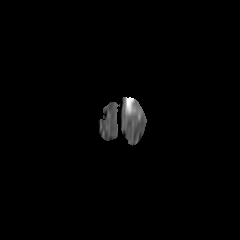
FLAIR MR.
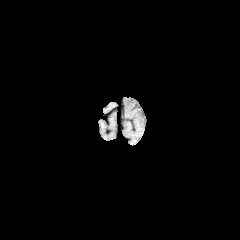
T1-weighted MRI.
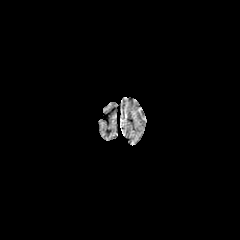
Post-contrast T1-weighted MR.
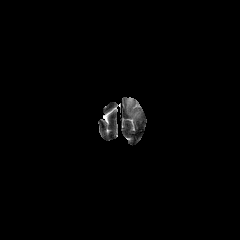
T2-weighted magnetic resonance.
Head
The edema is located at {"x1": 126, "y1": 97, "x2": 140, "y2": 120}.